Abdomen. 512x512. Computed tomography. Slice 75/174. 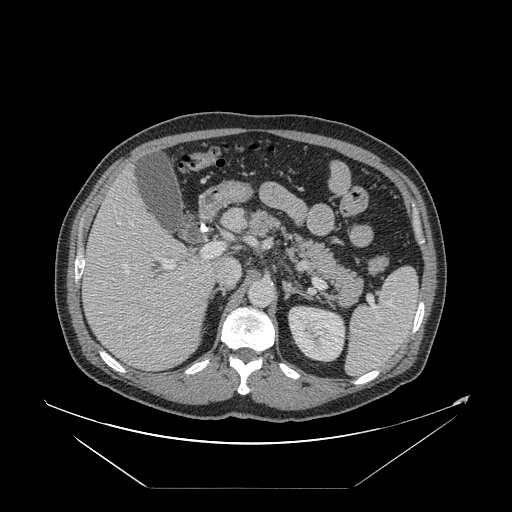
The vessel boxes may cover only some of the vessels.
hepatic vessel: 202:291:205:296, 131:223:132:225, 118:328:120:329, 155:256:173:269, 124:265:128:273, 225:260:239:283, 202:242:223:258, 149:328:150:330